Head | Slice 55/155
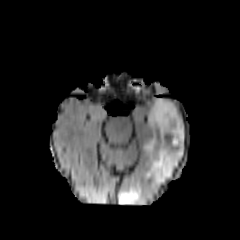
FLAIR MR.
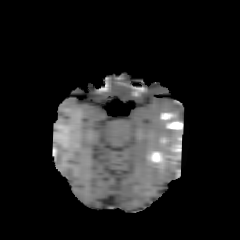
T1-weighted MR image.
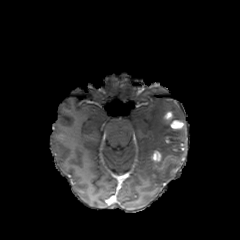
Post-contrast T1-weighted MRI.
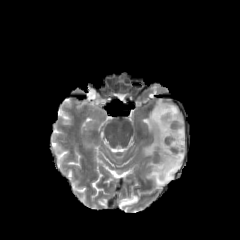
T2-weighted MR image.
enhancing_tumor:
  - l=164, t=112, r=172, b=119
  - l=152, t=150, r=161, b=161
  - l=170, t=120, r=184, b=130
edema:
  - l=120, t=195, r=138, b=204
  - l=142, t=97, r=186, b=185
non-enhancing_tumor_core:
  - l=166, t=155, r=179, b=161
  - l=167, t=135, r=185, b=147